FLAIR MRI.
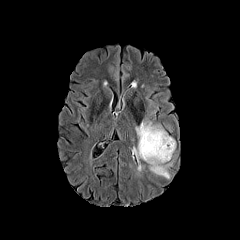
T1-weighted MR image.
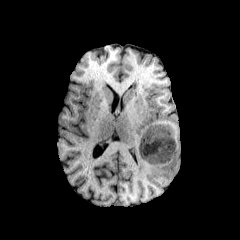
Post-contrast T1-weighted magnetic resonance.
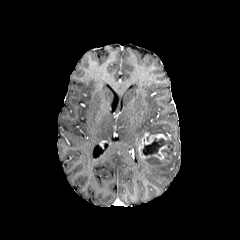
T2-weighted MR.
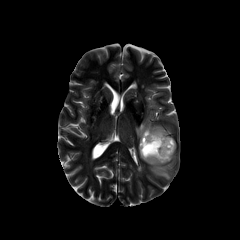
Head.
Edema — [135, 117, 166, 140], [144, 157, 171, 178].
Enhancing tumor — [138, 132, 173, 159].
Non-enhancing tumor core — [143, 138, 164, 154], [162, 140, 173, 158].